Slice index 46 | Brain
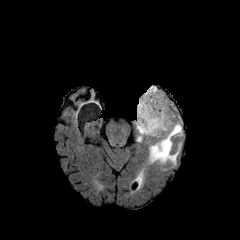
FLAIR MR.
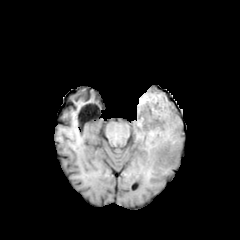
Same slice, T1-weighted magnetic resonance.
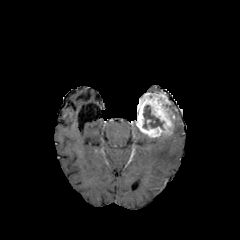
Same slice, post-contrast T1-weighted MR image.
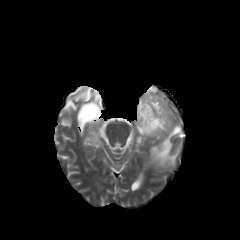
T2-weighted magnetic resonance.
{"edema": ["bbox=[136, 126, 147, 144]", "bbox=[135, 121, 183, 188]"], "enhancing_tumor": ["bbox=[135, 90, 175, 137]"], "non-enhancing_tumor_core": ["bbox=[143, 105, 164, 128]"]}